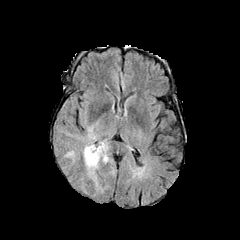
FLAIR MRI.
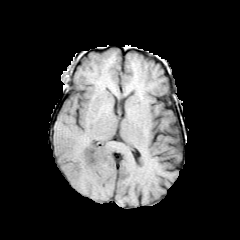
T1-weighted MR image of the same slice.
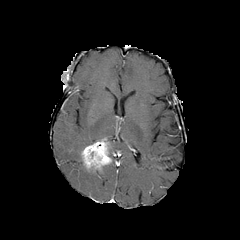
Post-contrast T1-weighted MR.
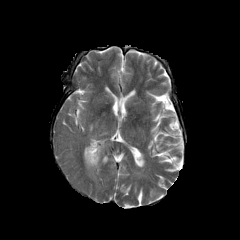
T2-weighted MR image of the same slice.
2 edema regions appear at x1=74, y1=122, x2=111, y2=154; x1=84, y1=166, x2=104, y2=193. The enhancing tumor appears at x1=82, y1=141, x2=112, y2=169.